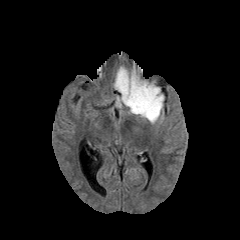
FLAIR MR.
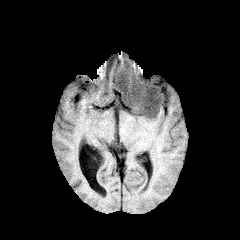
T1-weighted MR image.
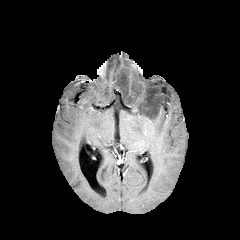
Same slice, post-contrast T1-weighted MRI.
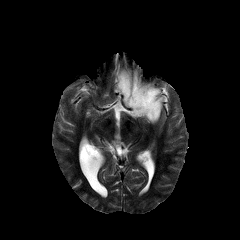
T2-weighted magnetic resonance of the same slice.
240x240
edema: 114:63:167:123 | non-enhancing tumor core: 120:76:159:115